CT slice, Slice index 26, 512x512 px, Liver

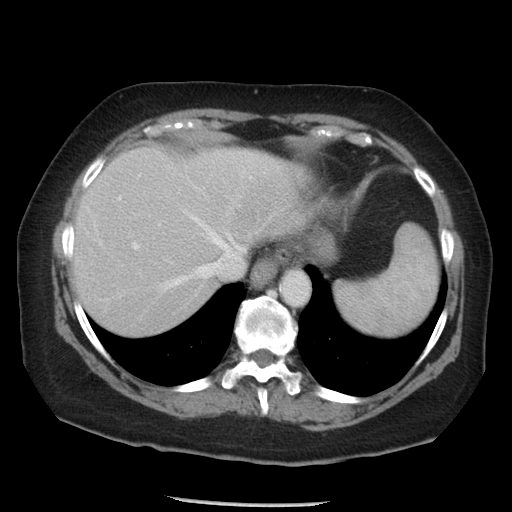 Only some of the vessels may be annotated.
<segmentation>
  <hepatic_vessel>196, 291, 197, 294; 249, 176, 251, 178; 159, 216, 246, 291; 132, 242, 138, 248; 137, 270, 140, 273; 184, 210, 186, 213; 117, 196, 120, 199; 199, 284, 202, 288</hepatic_vessel>
</segmentation>